FLAIR MRI.
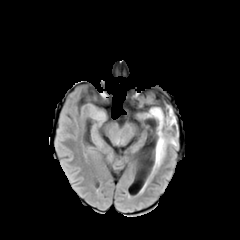
T1-weighted MR.
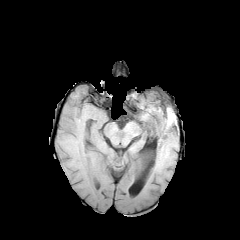
Post-contrast T1-weighted MRI.
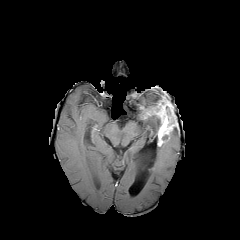
T2-weighted MRI.
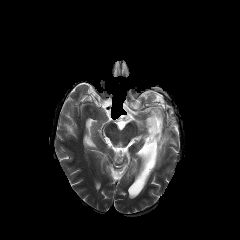
Brain | 240x240
The enhancing tumor appears at region(147, 104, 175, 145). The non-enhancing tumor core is at region(147, 114, 160, 148). The edema is at region(152, 128, 178, 173).